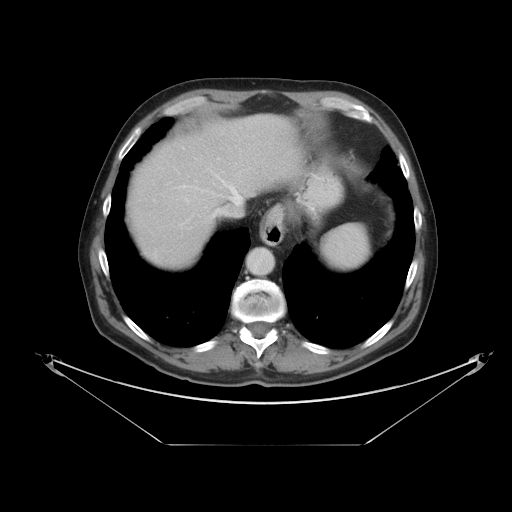
Abdomen; Computed tomography

The spleen is bounded by box=[321, 225, 370, 271].